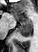
MRI, Image size 38x52
anterior_hippocampus:
  - box=[16, 17, 17, 20]
  - box=[10, 14, 13, 15]
  - box=[20, 16, 31, 22]
posterior_hippocampus:
  - box=[18, 23, 32, 37]